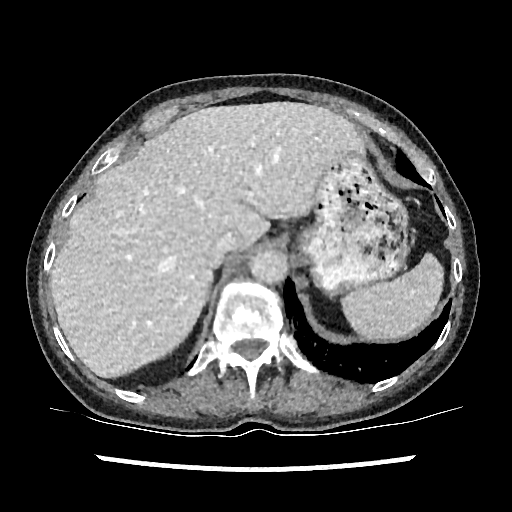 CT scan slice | 512x512 px
Liver = (53,103,363,374).